Slice 86/155, Head
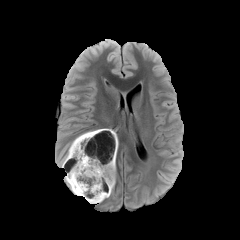
FLAIR MR image.
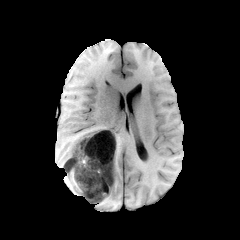
T1-weighted MR image.
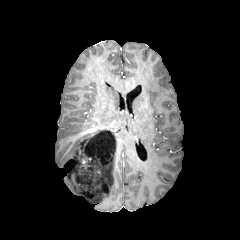
Post-contrast T1-weighted MRI.
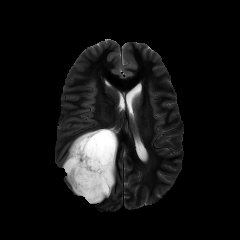
T2-weighted MR.
Edema at bbox(85, 184, 114, 203); bbox(62, 134, 80, 166); bbox(66, 174, 81, 195); bbox(100, 130, 114, 145).
Non-enhancing tumor core at bbox(64, 129, 115, 201).